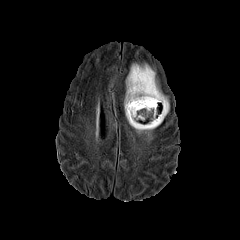
FLAIR MRI.
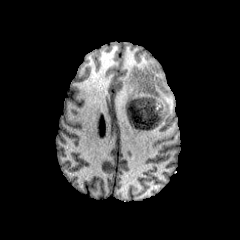
T1-weighted MR.
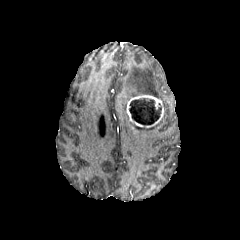
Post-contrast T1-weighted MR image of the same slice.
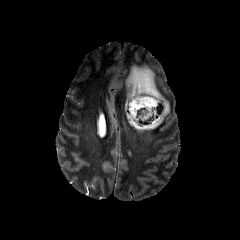
T2-weighted magnetic resonance.
240x240
Annotated regions:
• edema: 124:64:169:120, 129:121:151:133
• non-enhancing tumor core: 128:97:161:127
• enhancing tumor: 126:94:163:128